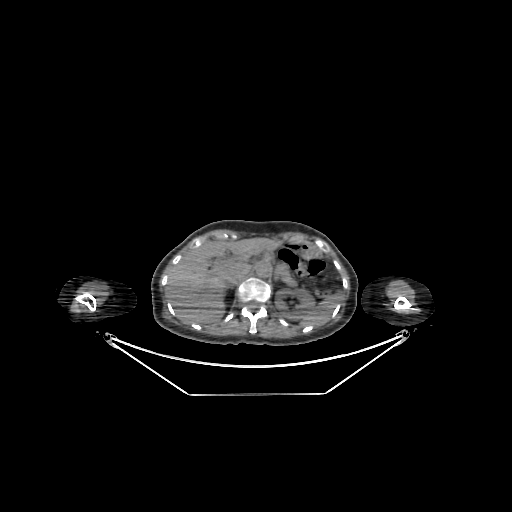

CT slice | Liver
• kidney: x1=274 y1=288 x2=316 y2=320
• liver: x1=165 y1=238 x2=277 y2=324